Image size 512x512; CT slice; Slice 121/230 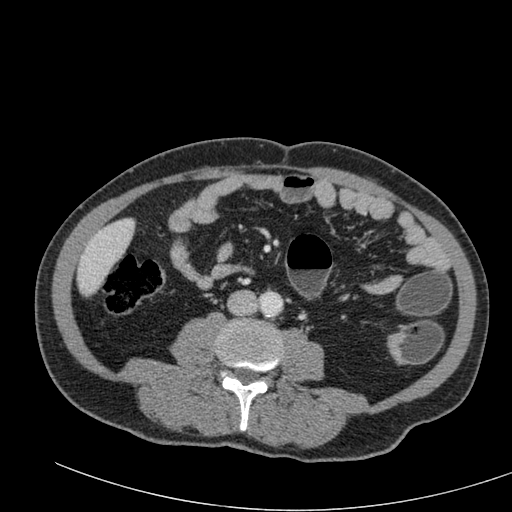

The liver is located at l=77, t=219, r=134, b=295.